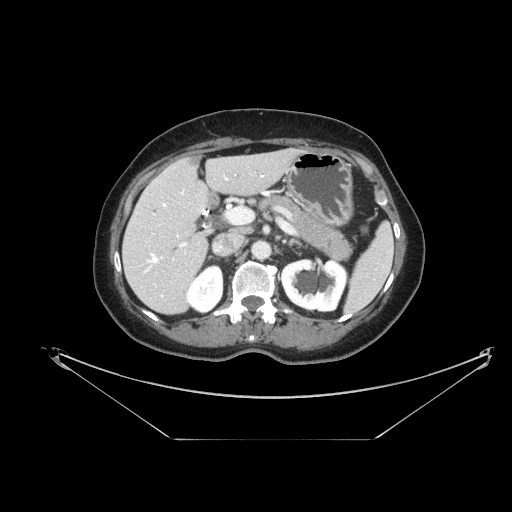
CT image, Image size 512x512
Pancreas at {"x1": 259, "y1": 195, "x2": 352, "y2": 261}.